FLAIR MR.
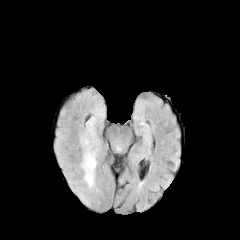
T1-weighted MR.
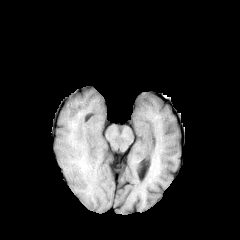
Post-contrast T1-weighted MR image.
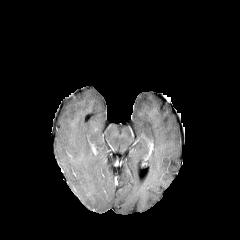
T2-weighted MR image.
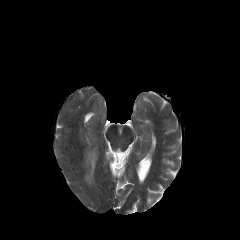
Brain
2 edema regions are bounded by 85, 154, 95, 171; 86, 173, 92, 185.